240x240 px. Field of view 240 mm wide, 1.00 mm slice spacing.
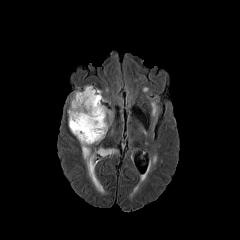
FLAIR MR.
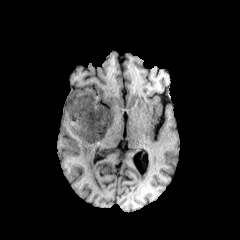
T1-weighted MR image of the same slice.
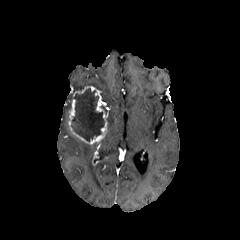
Post-contrast T1-weighted MRI.
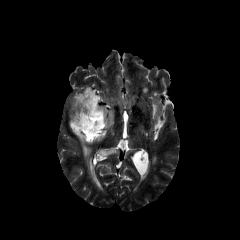
T2-weighted MRI of the same slice.
<segmentation>
  <enhancing_tumor><bbox>91, 150, 98, 165</bbox>, <bbox>68, 85, 109, 145</bbox></enhancing_tumor>
  <edema><bbox>79, 140, 90, 158</bbox>, <bbox>98, 148, 119, 157</bbox></edema>
  <non-enhancing_tumor_core><bbox>67, 89, 103, 140</bbox></non-enhancing_tumor_core>
</segmentation>